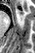

Hippocampus | MR
<segmentation>
  <anterior_hippocampus>x1=18 y1=11 x2=23 y2=14</anterior_hippocampus>
</segmentation>